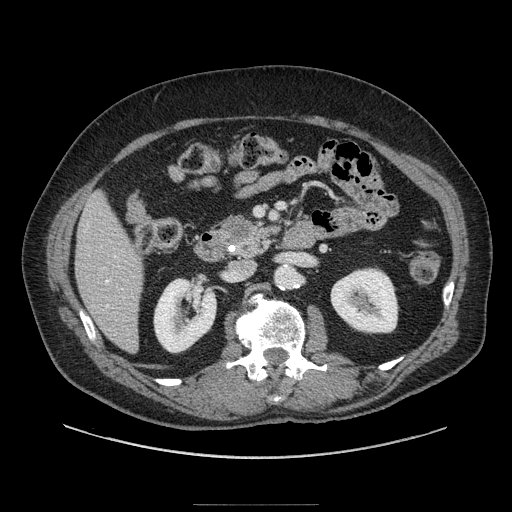

512x512. CT scan slice. pancreatic_tumor:
  - {"x1": 228, "y1": 217, "x2": 250, "y2": 239}
pancreas:
  - {"x1": 222, "y1": 219, "x2": 277, "y2": 256}